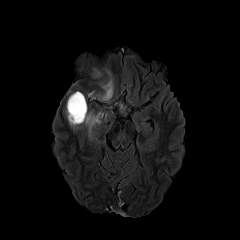
FLAIR MR.
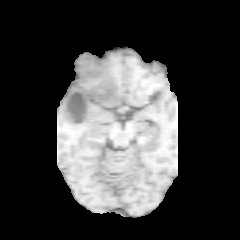
T1-weighted magnetic resonance.
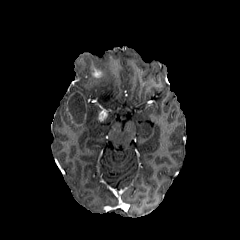
Post-contrast T1-weighted MRI.
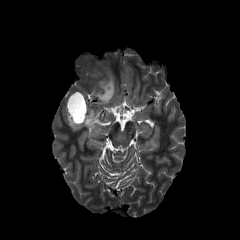
Same slice, T2-weighted MR image.
Head
Findings:
* enhancing tumor: [97, 111, 107, 121], [66, 103, 76, 121]
* edema: [83, 111, 101, 140], [98, 71, 113, 104], [68, 119, 82, 132]
* non-enhancing tumor core: [67, 92, 85, 123]